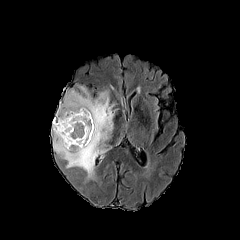
FLAIR magnetic resonance.
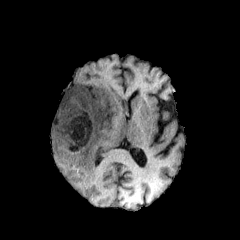
T1-weighted MRI.
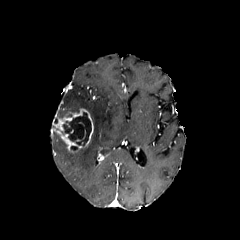
Post-contrast T1-weighted MR.
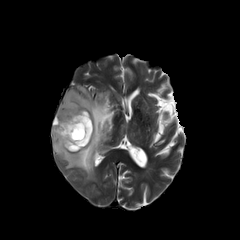
T2-weighted MRI.
enhancing tumor: <box>52,108,93,153</box> | edema: <box>52,84,117,182</box> | non-enhancing tumor core: <box>62,112,91,146</box>